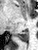 38x50 | Hippocampus | MR image
posterior hippocampus: 15, 30, 28, 42